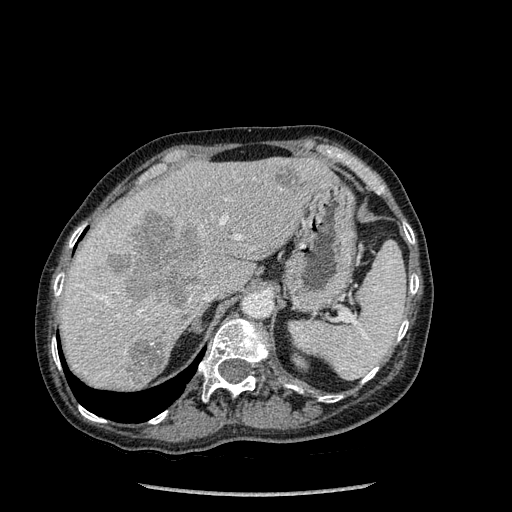
CT scan slice

Bone = box=[410, 274, 418, 294]; box=[51, 337, 60, 369]; box=[198, 318, 269, 401]; box=[78, 405, 106, 422]; box=[396, 320, 408, 341]; box=[361, 366, 378, 383]; box=[69, 225, 84, 247]; box=[373, 183, 384, 194]; box=[284, 384, 301, 392]; box=[149, 411, 167, 424]; box=[318, 395, 342, 402]; box=[54, 272, 64, 296]; box=[403, 222, 414, 244].
Liver = box=[60, 157, 338, 391].
Lung = box=[62, 357, 198, 422].
Hepatic lesion = box=[120, 331, 165, 385]; box=[106, 253, 130, 272]; box=[124, 211, 200, 307]; box=[274, 163, 306, 193].